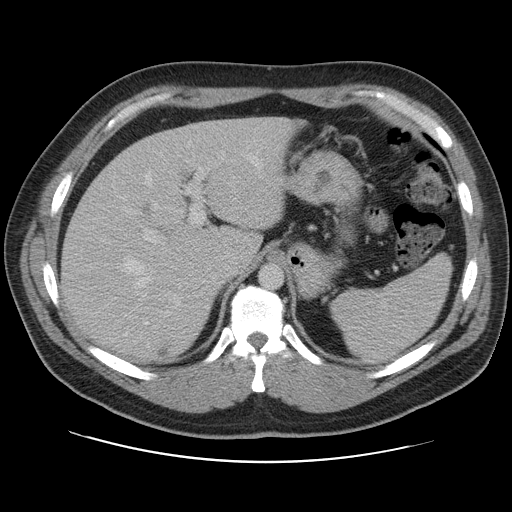
Abdomen, CT image

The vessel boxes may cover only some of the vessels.
Hepatic vessel = <box>194,286,196,288</box>, <box>189,204,205,225</box>, <box>221,227,224,230</box>, <box>144,228,156,243</box>, <box>162,242,164,244</box>, <box>143,318,147,324</box>, <box>228,217,233,219</box>, <box>232,190,235,192</box>, <box>124,255,143,272</box>, <box>185,167,205,197</box>, <box>134,277,149,287</box>, <box>117,264,118,265</box>, <box>187,141,191,146</box>.
Liver tumor = <box>158,349,169,357</box>.